Head | 240x240
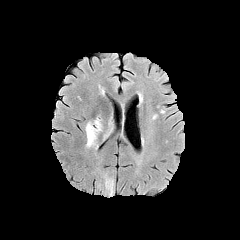
FLAIR MRI.
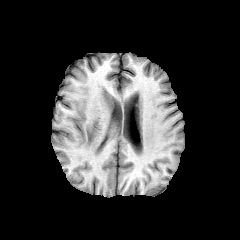
T1-weighted MR image of the same slice.
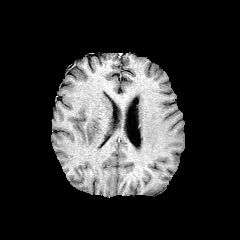
Post-contrast T1-weighted MR image of the same slice.
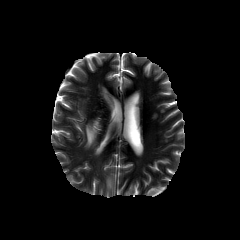
T2-weighted magnetic resonance of the same slice.
edema:
  - {"x1": 85, "y1": 117, "x2": 102, "y2": 147}